FLAIR MRI.
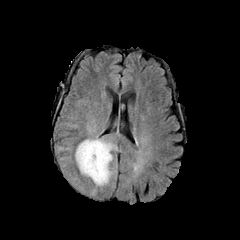
T1-weighted MR.
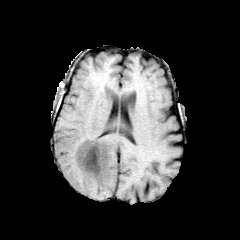
Post-contrast T1-weighted MR image.
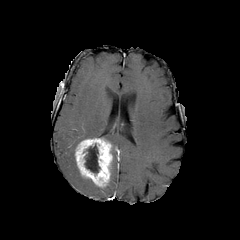
T2-weighted MR image.
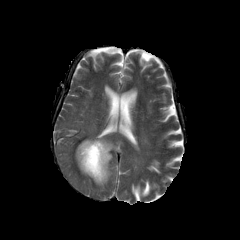
240x240 px | Head
The enhancing tumor is located at (75, 138, 112, 186). The non-enhancing tumor core is bounded by (85, 145, 100, 173). 3 edema regions are located at (66, 122, 79, 128), (84, 177, 104, 195), (84, 116, 121, 186).